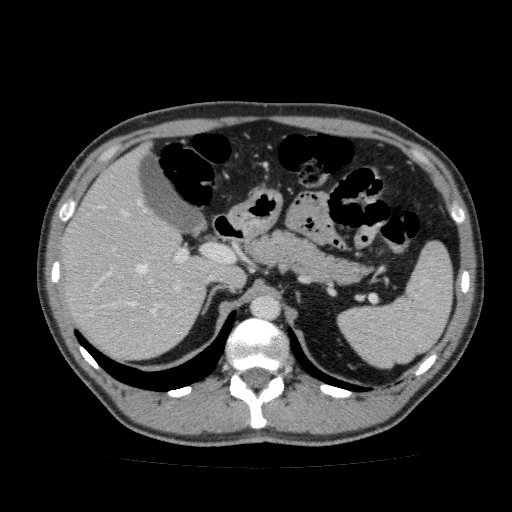
Abdomen; CT image
<segmentation>
  <liver>region(60, 141, 246, 361)</liver>
</segmentation>